CT. 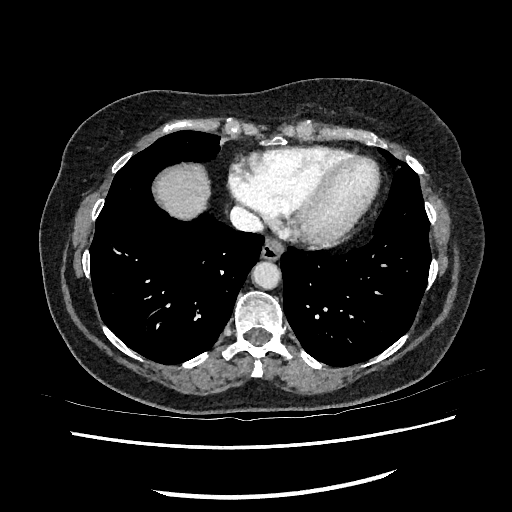 The liver lies within (156, 165, 209, 218).